FLAIR magnetic resonance.
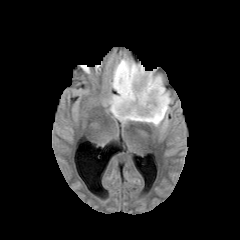
T1-weighted magnetic resonance.
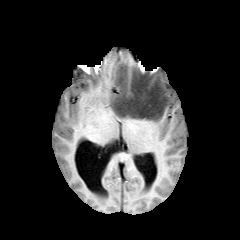
Post-contrast T1-weighted MR.
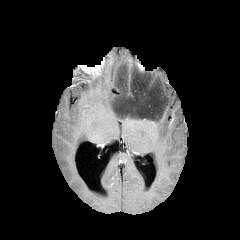
T2-weighted MR image.
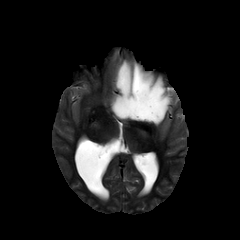
Image size 240x240; Head
<segmentation>
  <edema>108:57:173:128</edema>
  <non-enhancing_tumor_core>113:64:168:121</non-enhancing_tumor_core>
  <enhancing_tumor>127:62:133:98</enhancing_tumor>
</segmentation>